Field of view 240x240 mm, Slice index 89
FLAIR MR image.
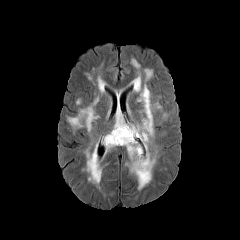
T1-weighted MRI.
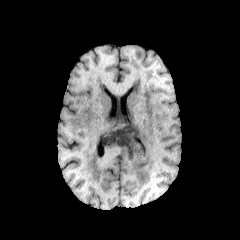
Post-contrast T1-weighted MRI.
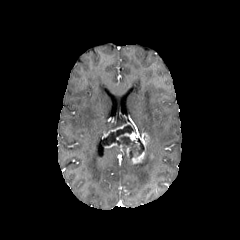
T2-weighted MR image.
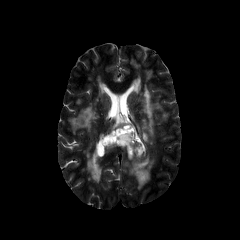
2 enhancing tumor regions are bounded by left=124, top=125, right=152, bottom=150; left=131, top=152, right=145, bottom=164. The non-enhancing tumor core is at left=101, top=125, right=143, bottom=159. 7 edema regions are bounded by left=130, top=59, right=140, bottom=69; left=129, top=150, right=157, bottom=190; left=97, top=73, right=105, bottom=93; left=81, top=142, right=103, bottom=189; left=113, top=110, right=124, bottom=129; left=68, top=97, right=98, bottom=134; left=130, top=69, right=161, bottom=138.